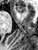
Hippocampus. MRI slice. Annotated regions:
• anterior hippocampus: x1=15, y1=6, x2=24, y2=14